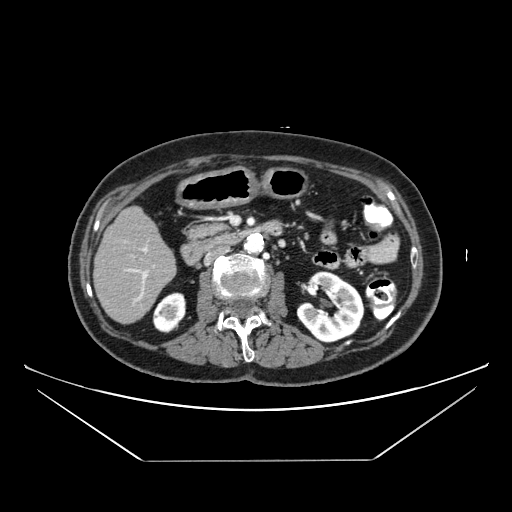 CT image, Abdomen, Image size 512x512
The pancreas is at 185,222,229,243.